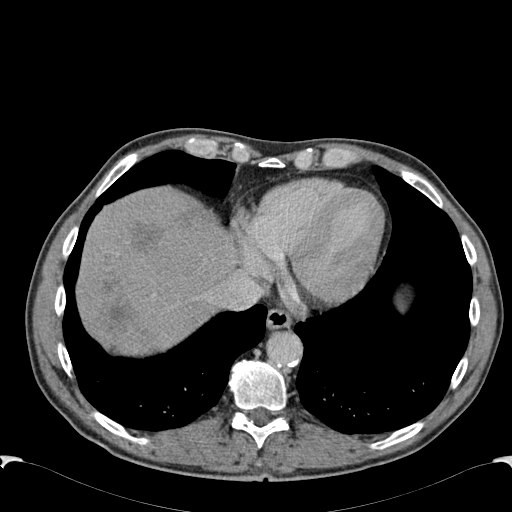
CT image | Abdomen

Liver: bounding box [77,187,236,353].
Hepatic lesion: bounding box [176,211,196,229], [133,222,164,250], [100,273,119,292], [103,298,131,330].